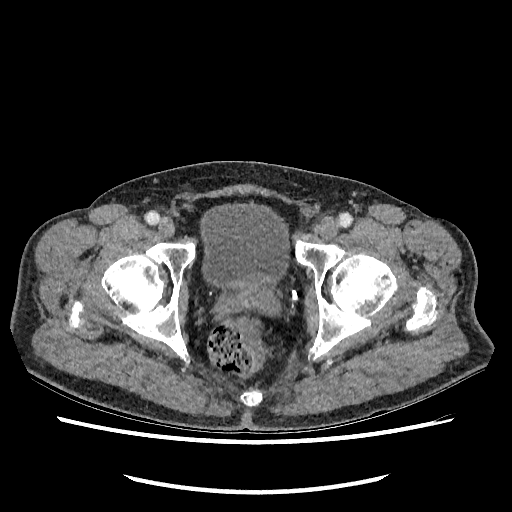
Lower abdomen | CT
Urinary bladder at (200, 203, 289, 296).